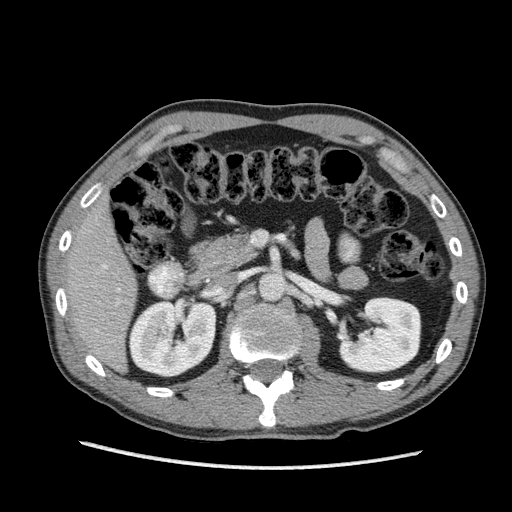
Computed tomography. Abdomen.

2 kidney regions are bounded by <box>130,302,214,375</box>, <box>340,298,419,371</box>. The liver is bounded by <box>62,196,137,372</box>.